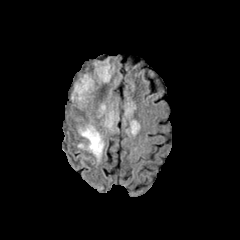
FLAIR magnetic resonance.
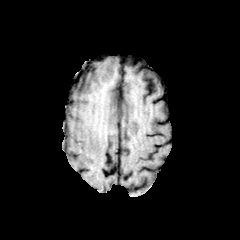
T1-weighted MRI.
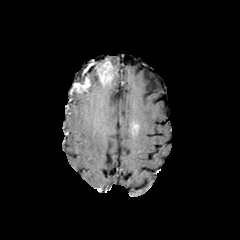
Post-contrast T1-weighted MR image of the same slice.
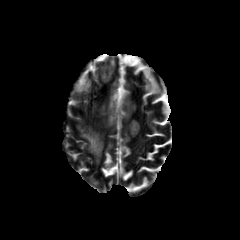
T2-weighted MRI.
Brain
The enhancing tumor is located at rect(74, 77, 89, 91). The edema lies within rect(79, 126, 103, 162).